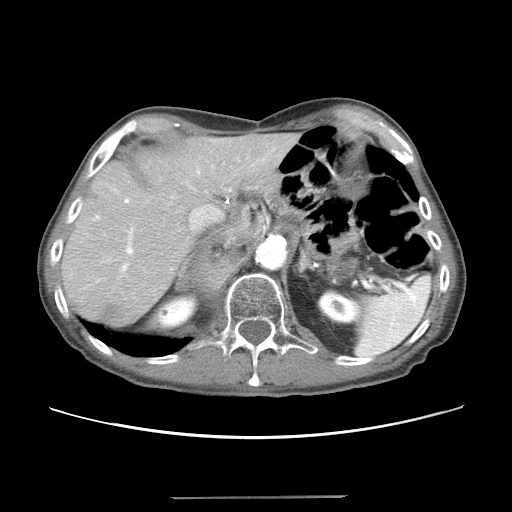

Computed tomography

* colon tumor: rect(301, 223, 360, 261)